CT scan slice, Liver 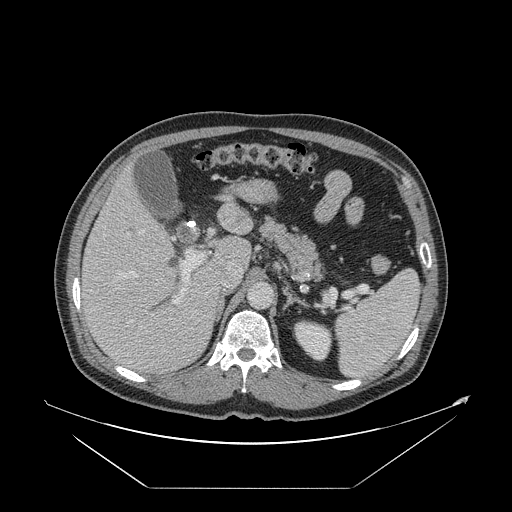
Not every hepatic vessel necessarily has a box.
Hepatic vessel — (left=103, top=236, right=105, bottom=237), (left=127, top=234, right=129, bottom=235), (left=139, top=230, right=143, bottom=233), (left=173, top=288, right=185, bottom=304), (left=127, top=321, right=131, bottom=325), (left=117, top=272, right=136, bottom=277), (left=210, top=253, right=222, bottom=261), (left=181, top=250, right=204, bottom=282), (left=208, top=258, right=242, bottom=292).